512x512 px | Abdomen | Slice index 284 | CT scan slice

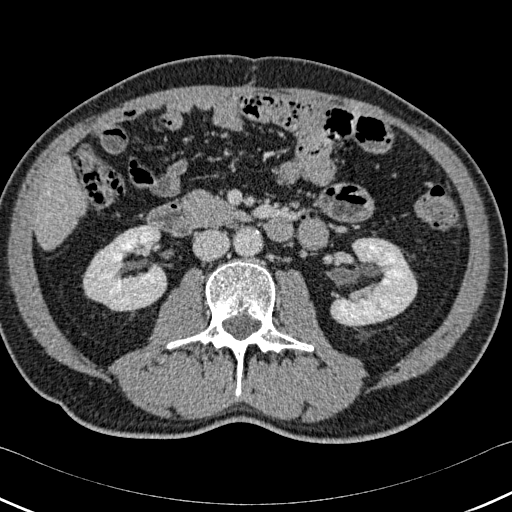
{"liver": ["35 160 87 249"], "kidney": ["331 238 416 325", "84 225 165 310"], "bone": ["167 261 313 397"]}